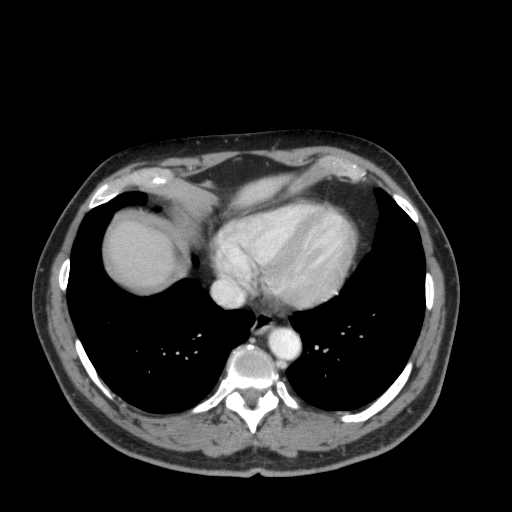

Abdomen. Computed tomography. liver: (107,220,174,286), (237,175,288,206)